Image size 36x47; MR image; Slice 13 of 41; Medial temporal lobe 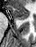 Segmented structures:
- anterior hippocampus: bbox(8, 6, 29, 19)